CT image | Pelvis | 512x512 px | Slice index 121 | Field of view 400x400 mm

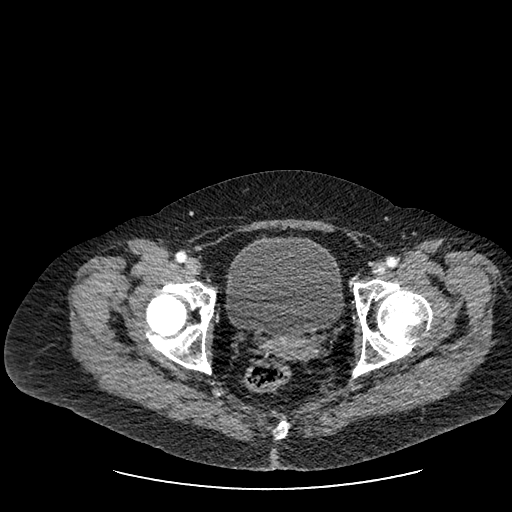

• urinary bladder: (x1=225, y1=236, x2=342, y2=337)